Slice 70/155, Head
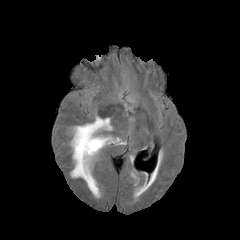
FLAIR MRI.
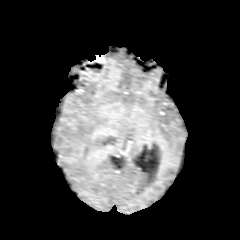
T1-weighted MR image of the same slice.
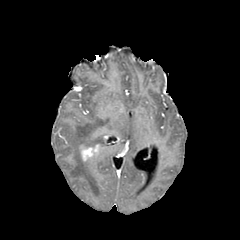
Same slice, post-contrast T1-weighted MRI.
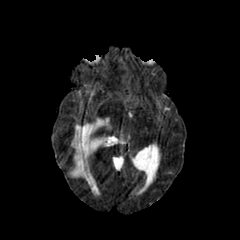
Same slice, T2-weighted MRI.
{
  "enhancing_tumor": [
    "region(78, 141, 101, 167)"
  ],
  "edema": [
    "region(71, 117, 111, 196)"
  ]
}